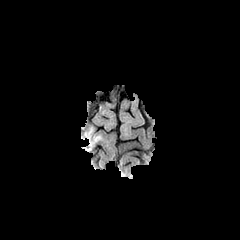
FLAIR MR image.
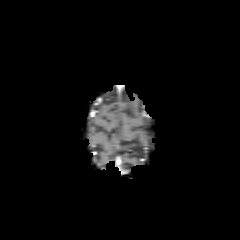
T1-weighted magnetic resonance.
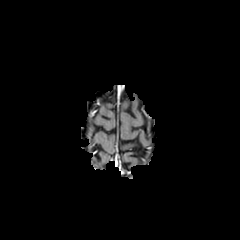
Post-contrast T1-weighted MR image of the same slice.
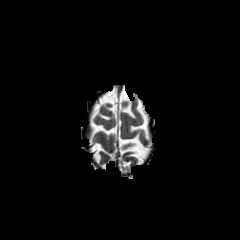
T2-weighted MR.
240x240 px; Head
The edema appears at <box>88,128,99,149</box>.